FLAIR magnetic resonance.
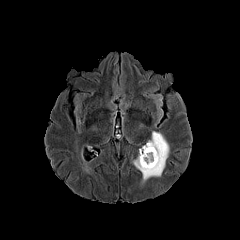
T1-weighted MRI.
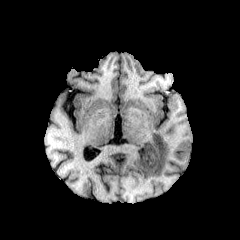
Post-contrast T1-weighted MRI.
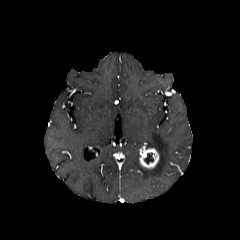
T2-weighted magnetic resonance.
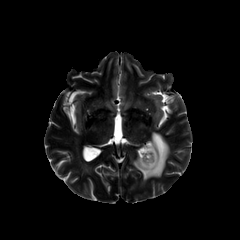
Brain.
• enhancing tumor: [139, 148, 158, 168]
• non-enhancing tumor core: [143, 152, 154, 165]
• edema: [133, 131, 169, 181]